CT scan slice
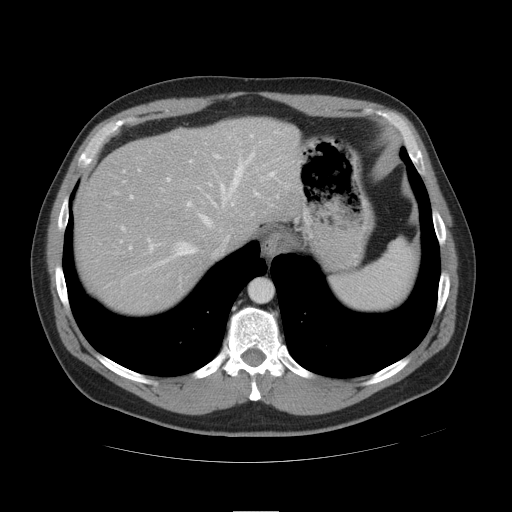

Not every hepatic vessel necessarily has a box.
10 hepatic vessel regions appear at (148,239,149,241), (130,195,132,198), (269,172,274,175), (171,243,195,257), (200,215,211,225), (255,191,258,195), (150,244,155,251), (220,160,243,205), (215,155,218,157), (188,202,190,205).